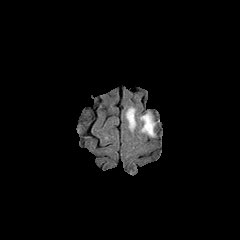
FLAIR MR.
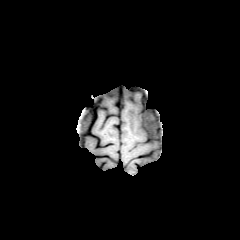
T1-weighted magnetic resonance.
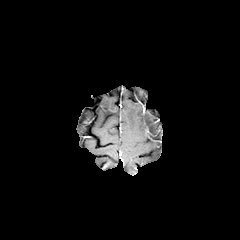
Post-contrast T1-weighted MR.
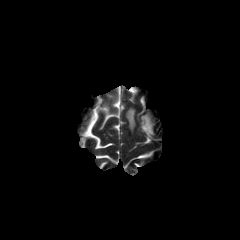
T2-weighted MRI of the same slice.
Image size 240x240; Head
edema:
  - {"x1": 141, "y1": 114, "x2": 154, "y2": 135}
  - {"x1": 126, "y1": 108, "x2": 135, "y2": 129}